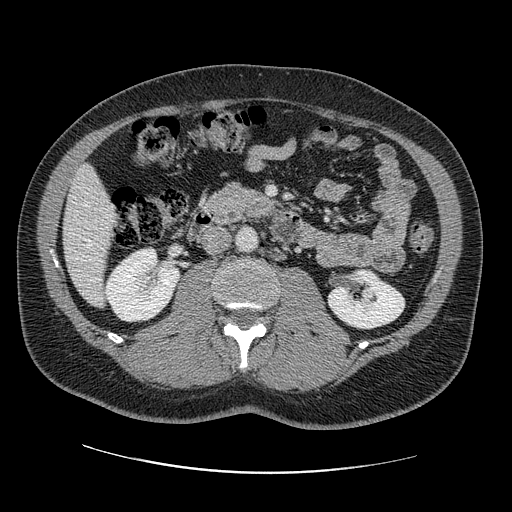

CT image
pancreas:
  - x1=205, y1=180, x2=251, y2=225